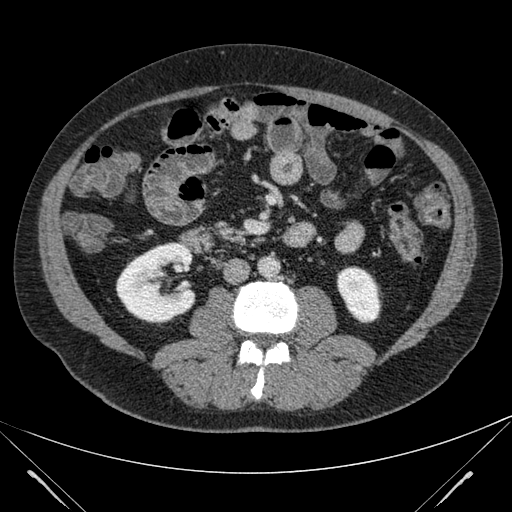
CT scan slice, Image size 512x512
2 kidney regions are bounded by x1=338 y1=268 x2=379 y2=321, x1=117 y1=243 x2=194 y2=321.